CT slice. Slice 134/154.

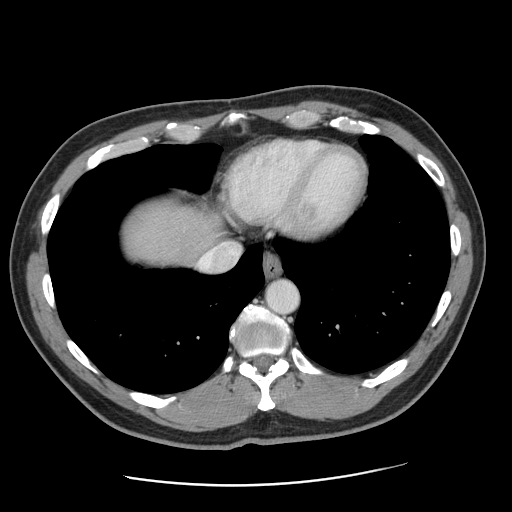
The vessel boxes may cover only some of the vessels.
{
  "hepatic_vessel": [
    "l=201, t=243, r=240, b=270"
  ]
}